Magnetic resonance; Hippocampus
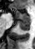

anterior_hippocampus:
  - x1=13 y1=7 x2=29 y2=20
posterior_hippocampus:
  - x1=17 y1=21 x2=30 y2=30